Slice 78 of 155, Head
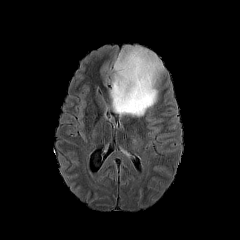
FLAIR MR.
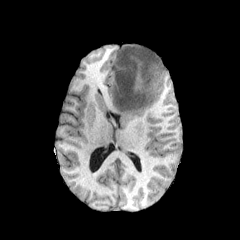
Same slice, T1-weighted magnetic resonance.
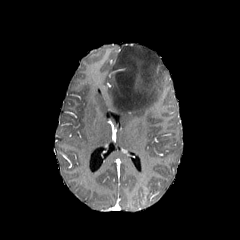
Same slice, post-contrast T1-weighted MRI.
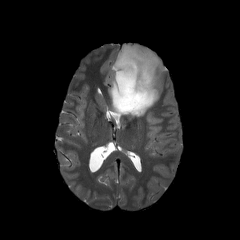
Same slice, T2-weighted magnetic resonance.
- edema: bbox(107, 47, 163, 117)